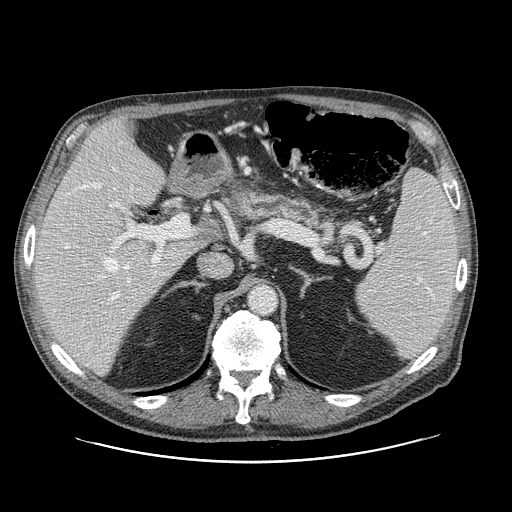 Image size 512x512; CT slice

Pancreas: (238,193,320,225).